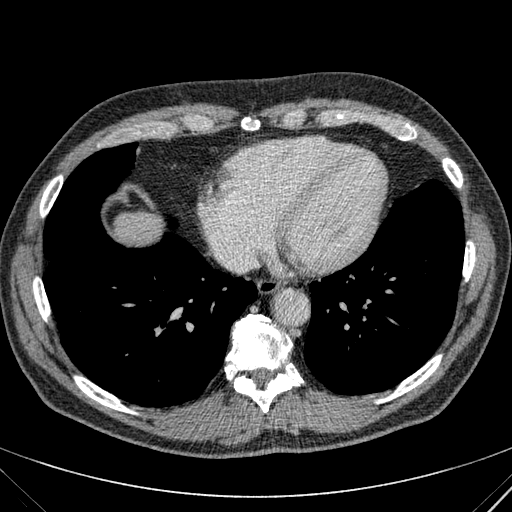
CT; Abdomen
{
  "liver": [
    {"x1": 114, "y1": 214, "x2": 160, "y2": 242}
  ]
}